CT slice

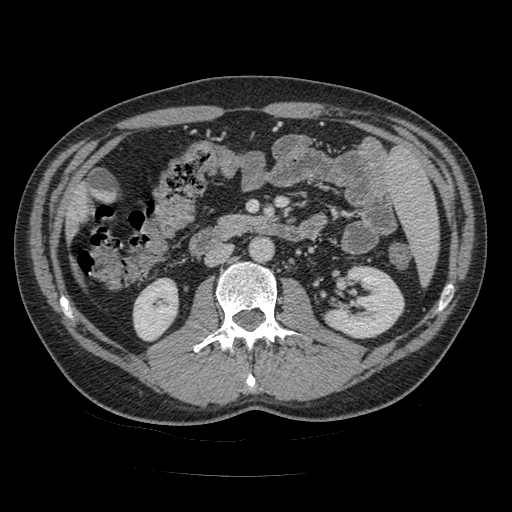

pancreas:
  - x1=221, y1=215, x2=264, y2=227